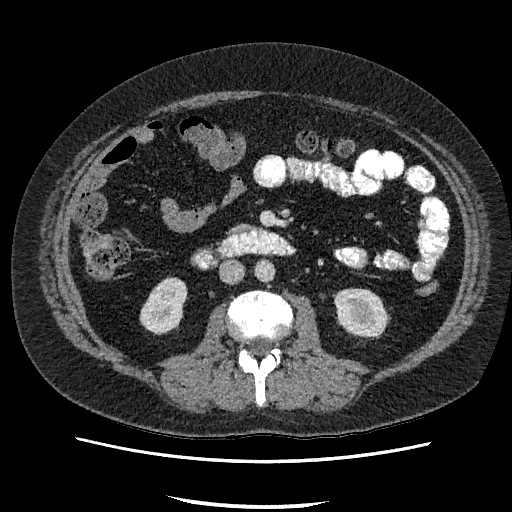
512x512, Abdomen, CT scan slice
{
  "kidney": [
    "(left=141, top=279, right=185, bottom=332)",
    "(left=335, top=289, right=386, bottom=335)"
  ]
}